Pelvis. Slice 58 of 432. CT image. 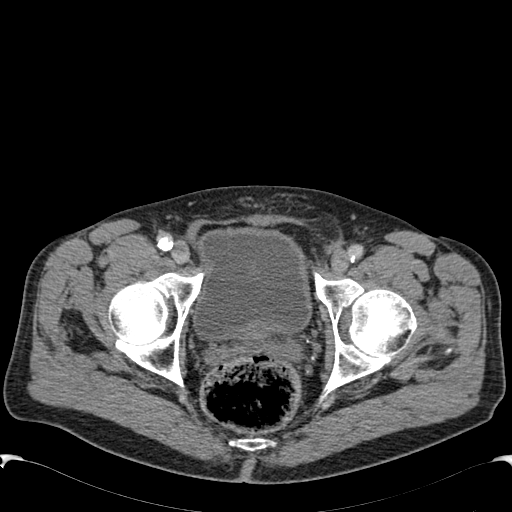 The urinary bladder appears at 192,226,311,348.